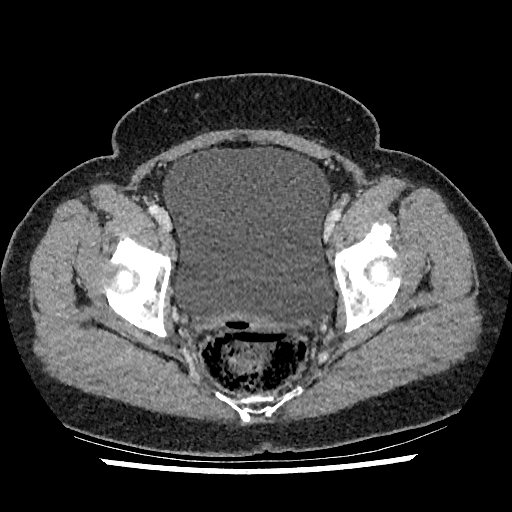 CT. 512x512 px. Pelvis.

The urinary bladder is located at 163,147,333,330.